Liver. CT image. Slice index 438.
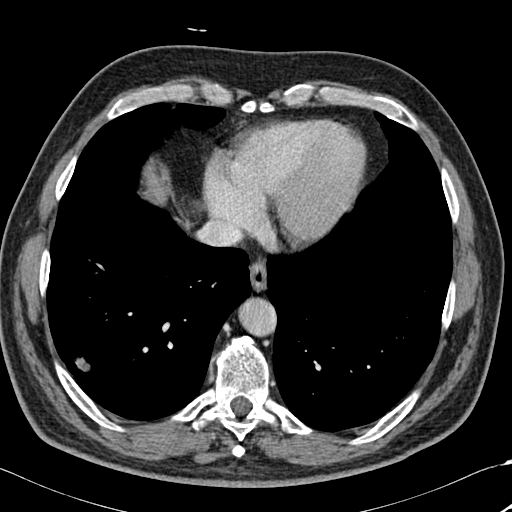
The liver lies within (x1=148, y1=173, x2=154, y2=185). 11 bone regions are bounded by (x1=56, y1=365, x2=120, y2=430), (x1=243, y1=101, x2=270, y2=111), (x1=361, y1=96, x2=406, y2=121), (x1=442, y1=285, x2=454, y2=326), (x1=233, y1=445, x2=244, y2=456), (x1=173, y1=336, x2=311, y2=440), (x1=56, y1=158, x2=75, y2=198), (x1=39, y1=251, x2=49, y2=292), (x1=108, y1=86, x2=182, y2=118), (x1=442, y1=170, x2=458, y2=220), (x1=353, y1=393, x2=417, y2=443). 2 lung regions are bounded by (x1=266, y1=111, x2=452, y2=432), (x1=46, y1=102, x2=251, y2=420).